Abdomen | CT image 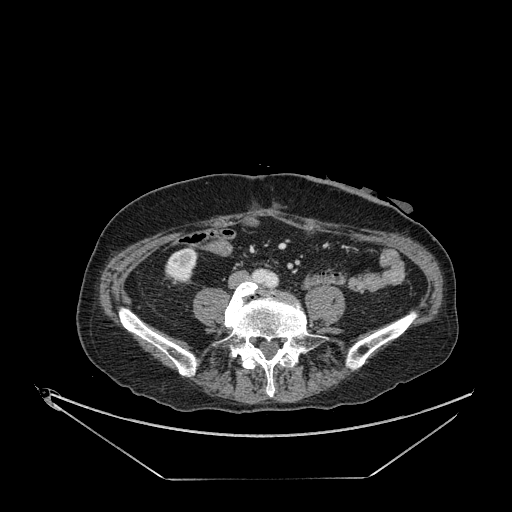

Segmented structures:
* kidney: (166,249,196,280)